Abdomen | CT slice

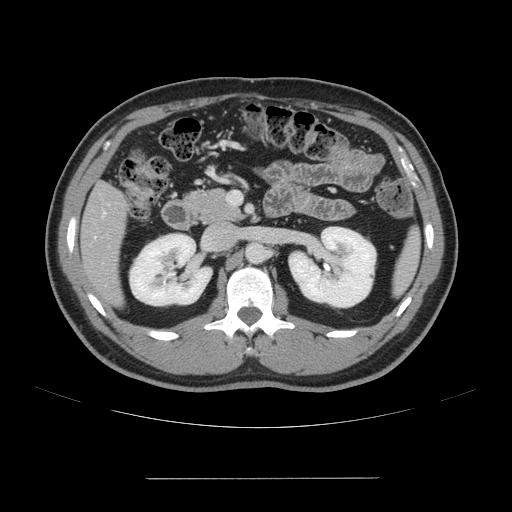

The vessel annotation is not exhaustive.
hepatic vessel: 94 236 96 238, 102 210 105 217